240x240, Head, Slice 116/155
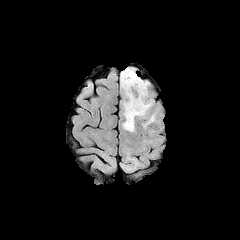
FLAIR MR image.
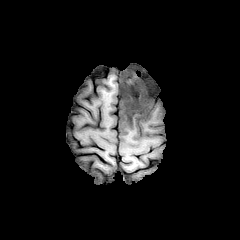
T1-weighted MRI.
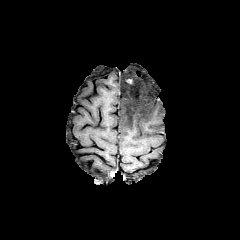
Post-contrast T1-weighted MR image of the same slice.
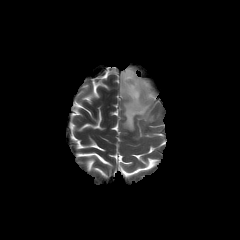
Same slice, T2-weighted MR image.
The non-enhancing tumor core is at region(127, 77, 144, 120). The edema appears at region(120, 67, 155, 131).